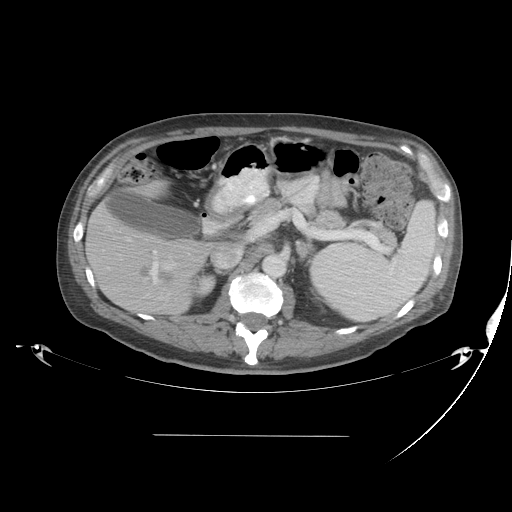 CT image.
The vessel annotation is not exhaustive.
Hepatic vessel: bounding box 151:250:176:284, 107:267:109:268, 108:227:110:229, 121:236:131:241, 112:236:119:237.
Liver tumor: bounding box 140:269:150:275, 160:271:169:280.